Field of view 350x350 mm; Computed tomography 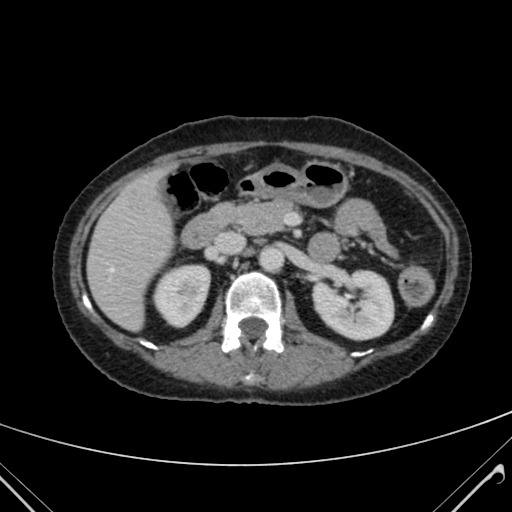 2 kidney regions are located at {"x1": 314, "y1": 272, "x2": 392, "y2": 338}, {"x1": 156, "y1": 266, "x2": 208, "y2": 324}. The liver appears at {"x1": 87, "y1": 166, "x2": 172, "y2": 327}.